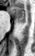
Magnetic resonance; Medial temporal lobe
Anterior hippocampus at {"x1": 10, "y1": 7, "x2": 25, "y2": 22}.